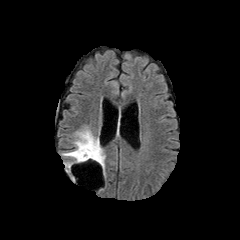
FLAIR MR.
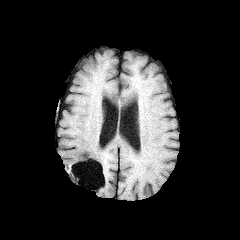
T1-weighted MR.
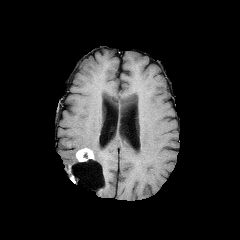
Post-contrast T1-weighted MR image of the same slice.
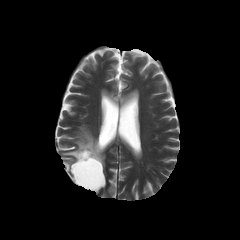
Same slice, T2-weighted MR image.
Enhancing tumor: bounding box rect(76, 148, 94, 161).
Non-enhancing tumor core: bounding box rect(76, 146, 103, 166).
Edema: bounding box rect(62, 127, 105, 173).